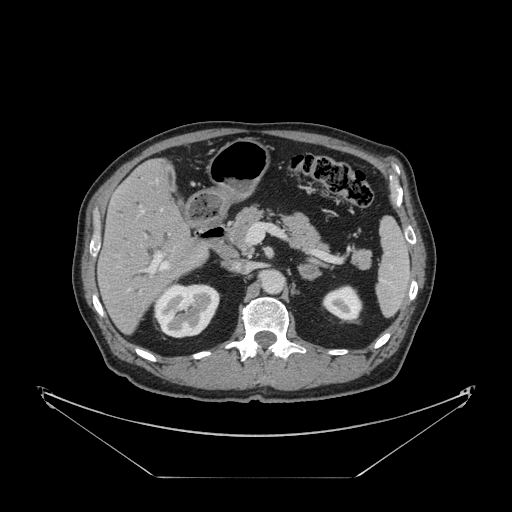

CT image
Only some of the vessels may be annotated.
6 hepatic vessel regions appear at 141, 210, 143, 212; 145, 252, 168, 273; 127, 289, 129, 290; 156, 179, 157, 183; 140, 270, 142, 271; 246, 223, 268, 243.